FLAIR MRI.
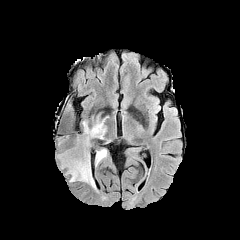
T1-weighted MR.
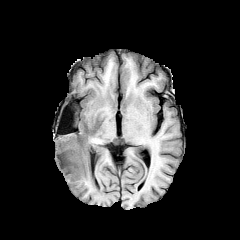
Post-contrast T1-weighted MRI.
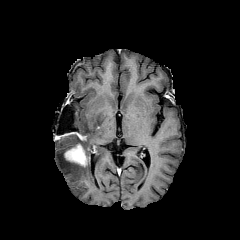
T2-weighted magnetic resonance.
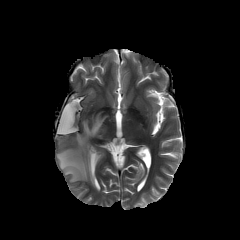
enhancing_tumor:
  - rect(64, 144, 87, 166)
edema:
  - rect(58, 115, 108, 189)
  - rect(58, 134, 73, 149)
non-enhancing_tumor_core:
  - rect(65, 132, 91, 164)